FLAIR MRI.
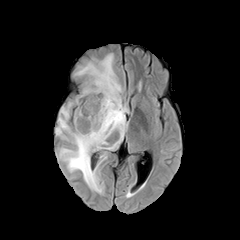
T1-weighted MR.
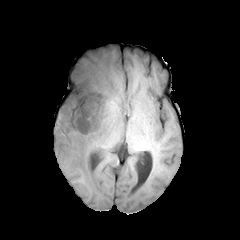
Post-contrast T1-weighted magnetic resonance.
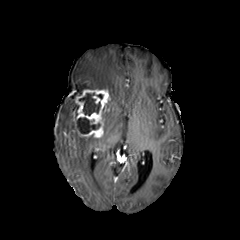
T2-weighted MR image.
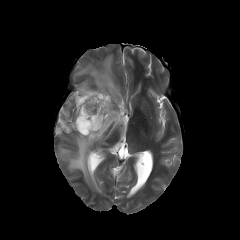
240x240. Brain.
Enhancing tumor at 75, 89, 109, 137.
Edema at 56, 54, 128, 192.
Non-enhancing tumor core at 79, 93, 99, 115; 73, 117, 99, 135.